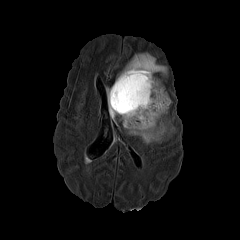
FLAIR MR image.
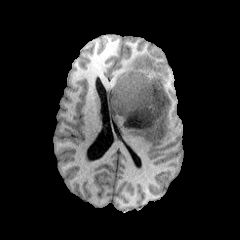
Same slice, T1-weighted magnetic resonance.
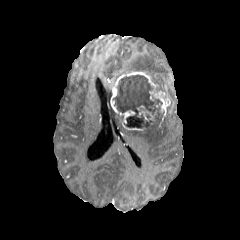
Post-contrast T1-weighted MRI.
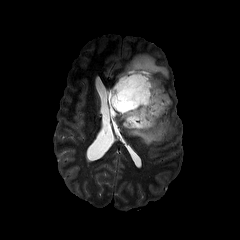
Same slice, T2-weighted magnetic resonance.
Head | 240x240 px
The non-enhancing tumor core is located at region(112, 74, 164, 129). 3 edema regions appear at region(105, 87, 116, 118); region(127, 116, 171, 145); region(118, 52, 167, 77). 3 enhancing tumor regions appear at region(110, 86, 135, 123); region(142, 109, 153, 120); region(115, 72, 170, 120).